CT, Liver, Slice 158 of 260 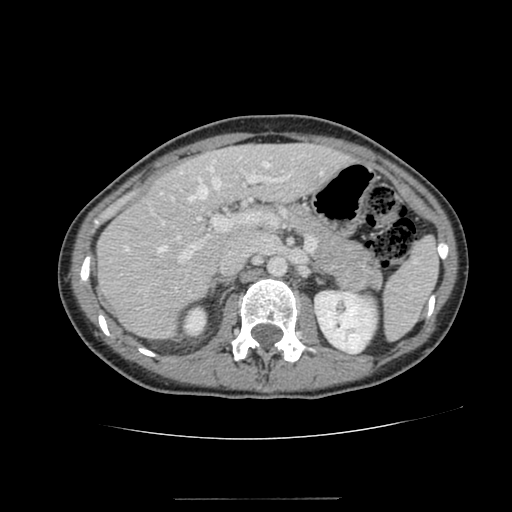
Kidney: {"x1": 185, "y1": 309, "x2": 204, "y2": 332}, {"x1": 315, "y1": 291, "x2": 375, "y2": 353}.
Liver: {"x1": 96, "y1": 143, "x2": 355, "y2": 337}.